Slice index 46.
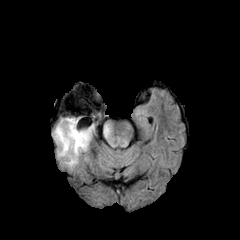
FLAIR magnetic resonance.
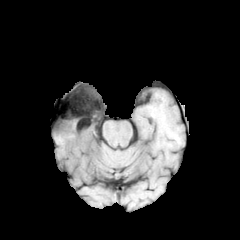
T1-weighted MRI.
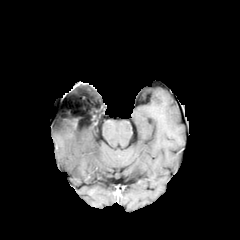
Post-contrast T1-weighted MR image.
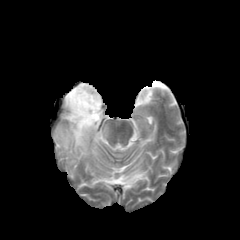
T2-weighted MRI.
Edema: x1=103, y1=125, x2=109, y2=137; x1=53, y1=117, x2=94, y2=166.